Field of view 240x240 mm, 240x240 px, Slice 39 of 155, Head
FLAIR MR.
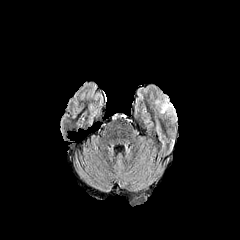
T1-weighted MRI.
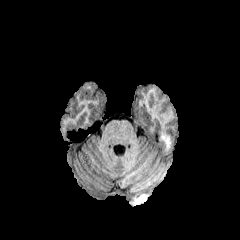
Post-contrast T1-weighted MRI.
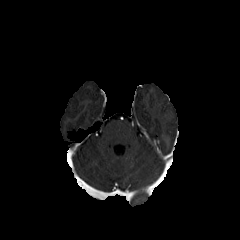
T2-weighted MR image.
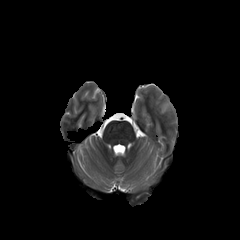
Segmented structures:
• edema: 152, 95, 177, 120